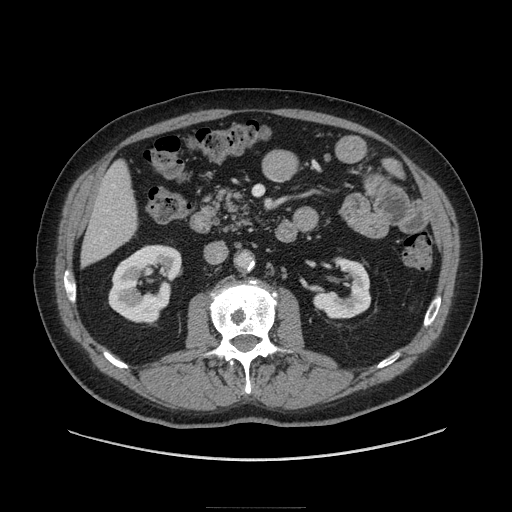

Abdomen, CT slice, 512x512 px
Segmented structures:
* pancreas: 213:187:251:233